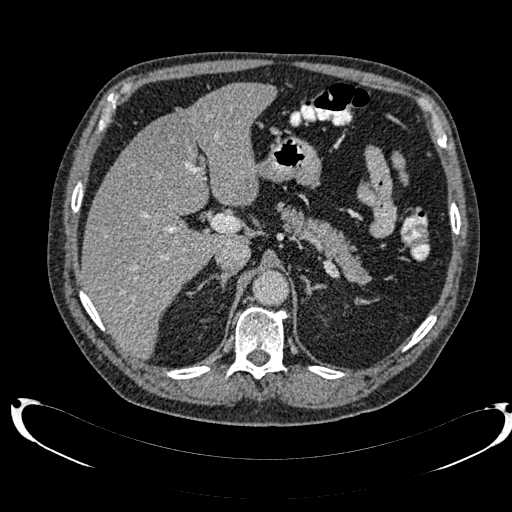

Computed tomography
The focal liver lesion appears at {"x1": 137, "y1": 115, "x2": 190, "y2": 172}. The liver appears at {"x1": 81, "y1": 83, "x2": 276, "y2": 357}.